Slice index 132 | CT image | Liver
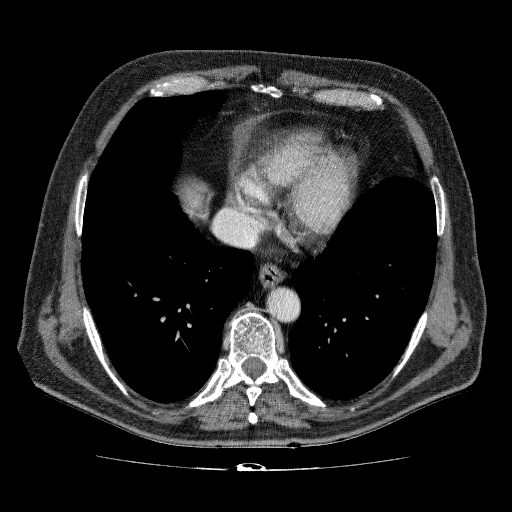
Liver: [x1=175, y1=173, x2=210, y2=218].